CT image, Slice index 7, Image size 512x512, Field of view 327 mm wide, 5.00 mm slice spacing
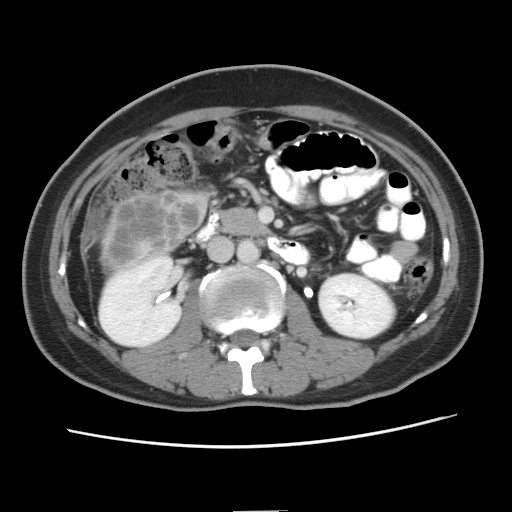 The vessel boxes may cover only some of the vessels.
The liver tumor is located at x1=105, y1=193, x2=201, y2=266.